Brain; Slice 42 of 155
FLAIR MR.
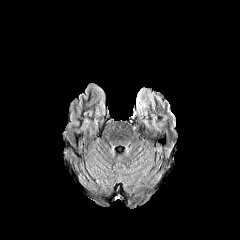
T1-weighted MR.
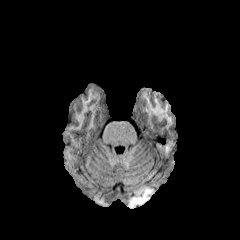
Post-contrast T1-weighted MRI.
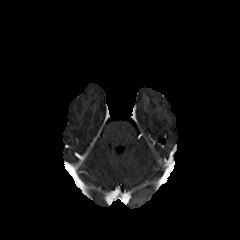
T2-weighted magnetic resonance.
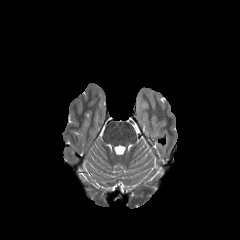
{
  "edema": [
    "<box>136,88,148,126</box>"
  ]
}